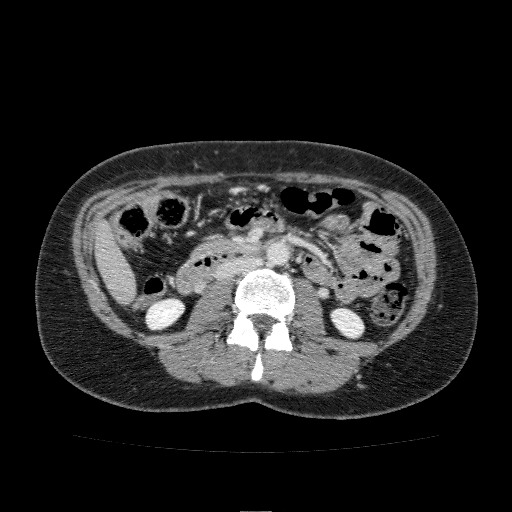

Computed tomography | 512x512 | Abdomen
Liver = box=[95, 221, 135, 302].
Kidney = box=[332, 309, 363, 337]; box=[146, 299, 183, 329].